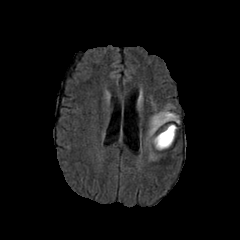
FLAIR MR.
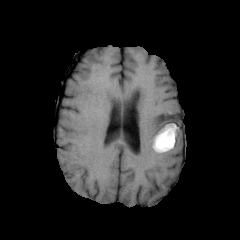
T1-weighted MRI.
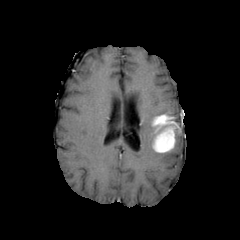
Same slice, post-contrast T1-weighted MRI.
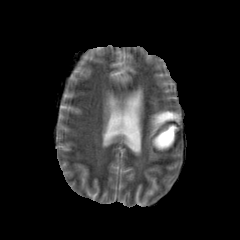
Same slice, T2-weighted MR image.
Brain.
non-enhancing_tumor_core:
  - (x1=155, y1=121, x2=178, y2=134)
  - (x1=152, y1=138, x2=174, y2=152)
enhancing_tumor:
  - (x1=154, y1=126, x2=175, y2=151)
  - (x1=152, y1=113, x2=175, y2=129)
edema:
  - (x1=137, y1=93, x2=143, y2=112)
  - (x1=144, y1=101, x2=180, y2=160)